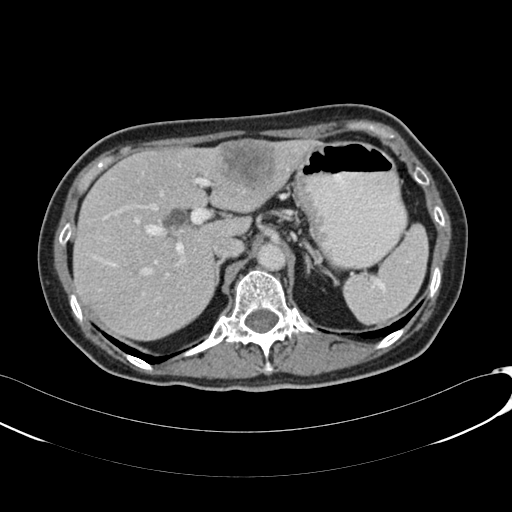

512x512 px. CT slice. Focal liver lesion — (left=221, top=142, right=275, bottom=190).
Liver — (left=74, top=140, right=319, bottom=340).